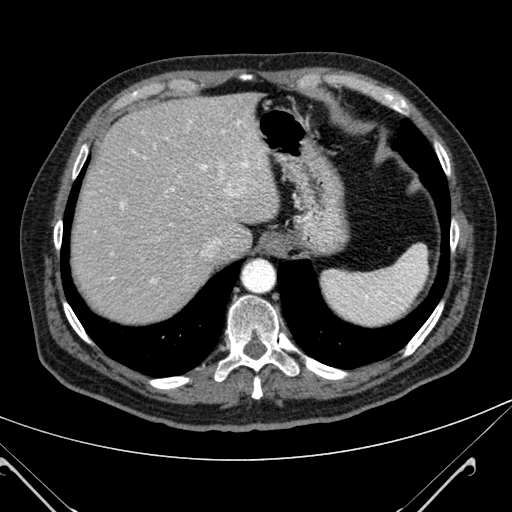

512x512 px. CT scan slice. Liver: bounding box [70, 90, 280, 324].